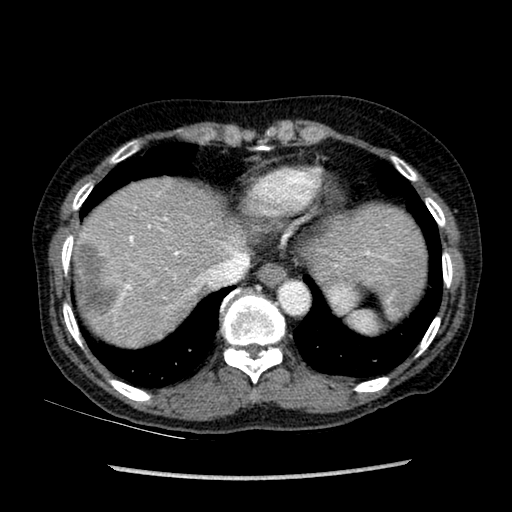
CT. Abdomen.

The focal liver lesion appears at [73, 243, 118, 316]. 2 liver regions are bounded by [75, 179, 245, 346], [307, 204, 426, 317].